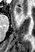
35x52 px | MRI slice
Segmented structures:
* anterior hippocampus: {"x1": 16, "y1": 7, "x2": 21, "y2": 15}